Slice index 39.
FLAIR MR.
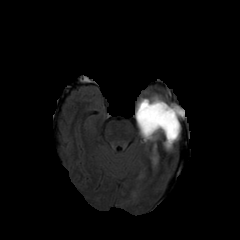
T1-weighted MRI.
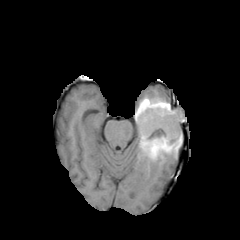
Post-contrast T1-weighted MR.
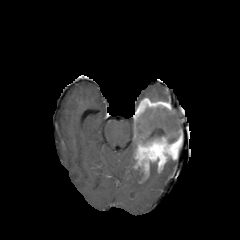
T2-weighted MR image.
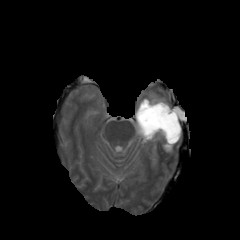
Annotated regions:
* enhancing tumor: left=135, top=98, right=171, bottom=121; left=136, top=130, right=181, bottom=165
* edema: left=136, top=123, right=142, bottom=139; left=174, top=113, right=185, bottom=128
* non-enhancing tumor core: left=141, top=156, right=148, bottom=169; left=172, top=107, right=182, bottom=115; left=136, top=108, right=181, bottom=146